CT image. Slice 102/251.
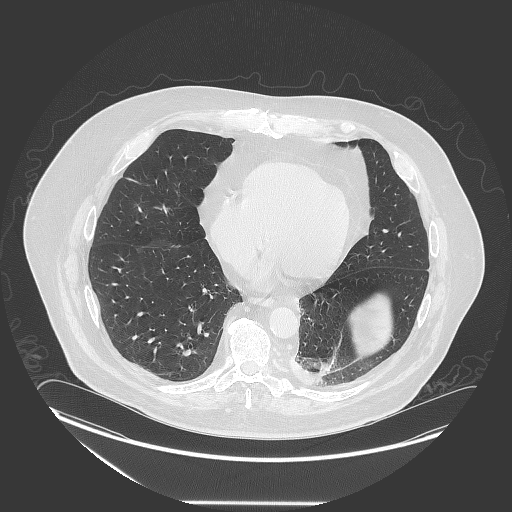
Lung tumor = <bbox>293, 344, 342, 385</bbox>.